FLAIR MR image.
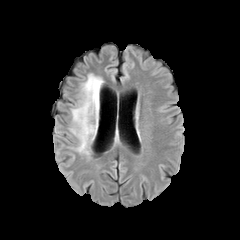
T1-weighted MR image.
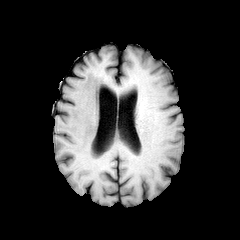
Post-contrast T1-weighted magnetic resonance.
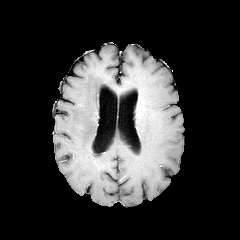
T2-weighted MR image.
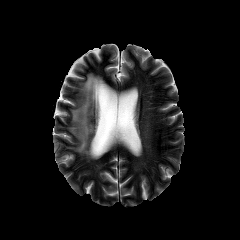
Brain
edema: <bbox>70, 74, 104, 156</bbox>